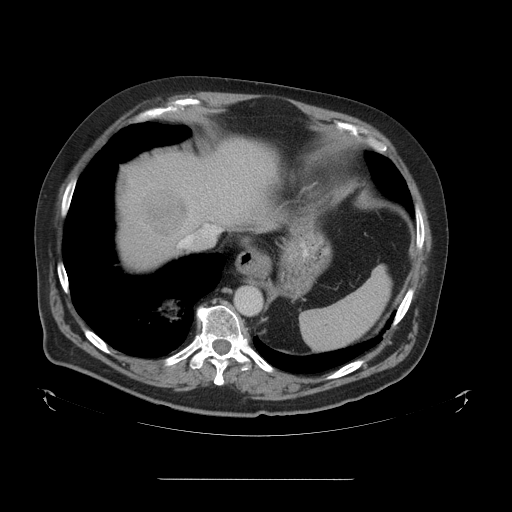

512x512 px. Liver. CT slice.

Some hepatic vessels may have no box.
liver tumor: {"x1": 141, "y1": 189, "x2": 188, "y2": 236} | hepatic vessel: {"x1": 209, "y1": 192, "x2": 212, "y2": 197}, {"x1": 178, "y1": 224, "x2": 213, "y2": 248}, {"x1": 189, "y1": 215, "x2": 195, "y2": 221}, {"x1": 210, "y1": 217, "x2": 212, "y2": 219}